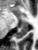

38x50. Magnetic resonance.
Segmented structures:
- anterior hippocampus: <bbox>21, 21, 27, 24</bbox>
- posterior hippocampus: <bbox>14, 25, 28, 38</bbox>